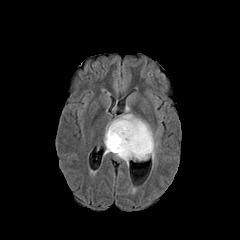
FLAIR MR.
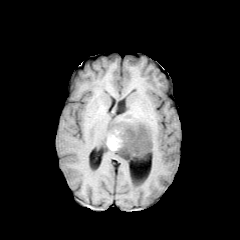
T1-weighted MR image.
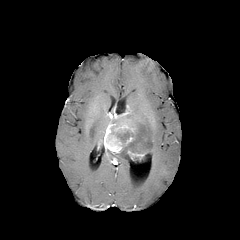
Post-contrast T1-weighted magnetic resonance.
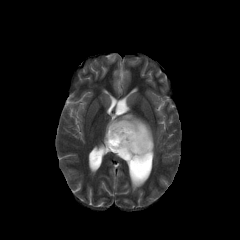
T2-weighted MR image.
240x240 px.
Edema: 114,154,128,167; 108,99,158,163.
Non-enhancing tumor core: 116,124,151,161.
Enhancing tumor: 104,117,136,154; 127,150,145,159.